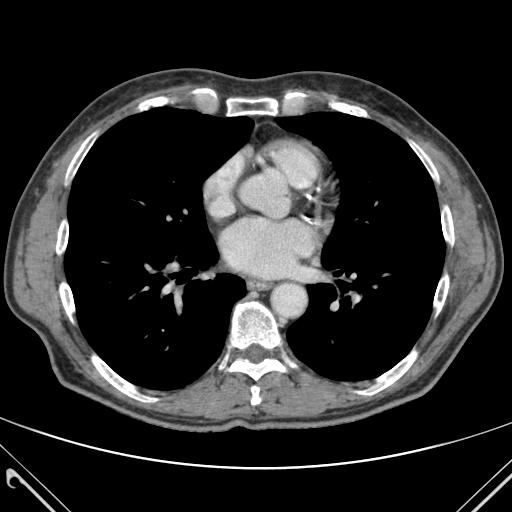

Image size 512x512 | Thorax | CT
15 bone regions are located at box=[358, 351, 416, 394]; box=[251, 386, 260, 404]; box=[133, 97, 168, 110]; box=[441, 206, 453, 244]; box=[434, 275, 448, 313]; box=[231, 302, 279, 348]; box=[327, 102, 370, 116]; box=[60, 281, 74, 320]; box=[92, 356, 156, 401]; box=[193, 89, 218, 100]; box=[226, 92, 307, 115]; box=[229, 359, 285, 379]; box=[66, 133, 94, 178]; box=[411, 142, 438, 180]; box=[56, 221, 68, 262]. 2 lung regions are located at box=[64, 107, 253, 389]; box=[277, 112, 445, 380].